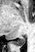

MRI slice; 35x52 px
The posterior hippocampus appears at left=12, top=36, right=26, bottom=45.